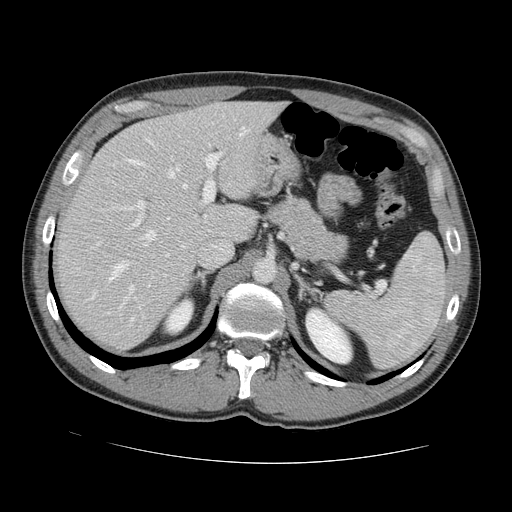
Abdomen, CT scan slice
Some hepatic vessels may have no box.
Most prominent 15 of 30 hepatic vessel regions = (140,230,155,245), (182,184,186,188), (167,165,178,177), (129,317,133,325), (205,152,221,173), (204,215,206,222), (108,162,115,165), (112,201,145,227), (124,158,144,165), (84,290,96,301), (118,285,135,309), (238,127,249,136), (108,261,128,280), (91,242,99,248), (144,137,156,147).